CT scan slice | Image size 512x512 | Slice index 103

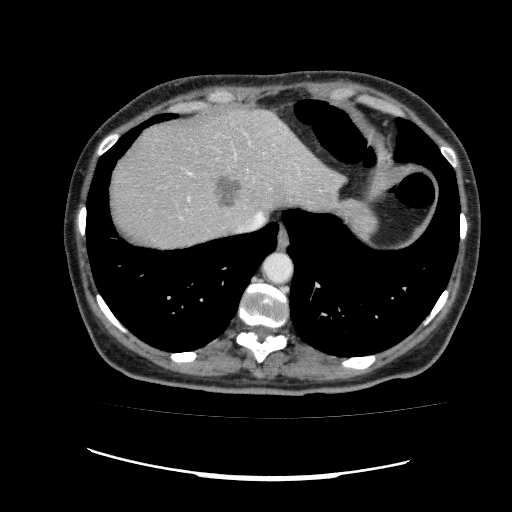
• liver lesion: x1=213 y1=175 x2=240 y2=210
• liver: x1=110 y1=107 x2=346 y2=251